CT scan slice 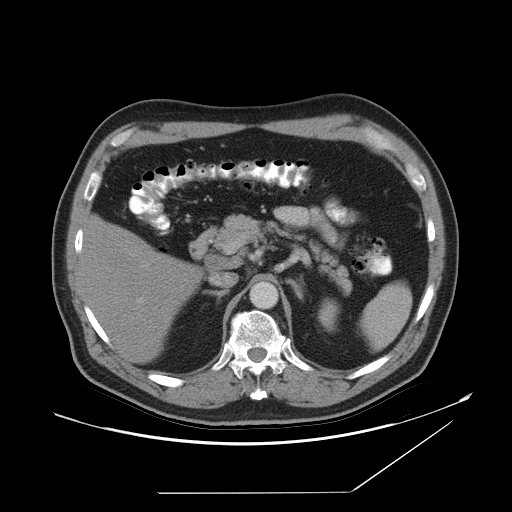 The spleen is bounded by [362, 283, 411, 348].